FLAIR MRI.
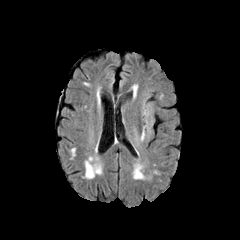
T1-weighted MR.
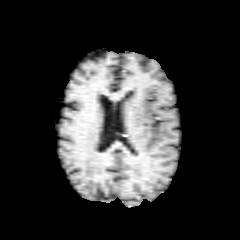
Post-contrast T1-weighted MR.
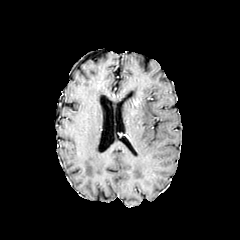
T2-weighted magnetic resonance.
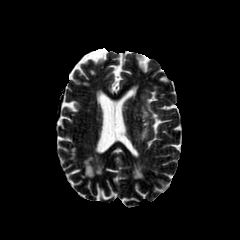
Image size 240x240, Brain
edema: 140, 103, 152, 140